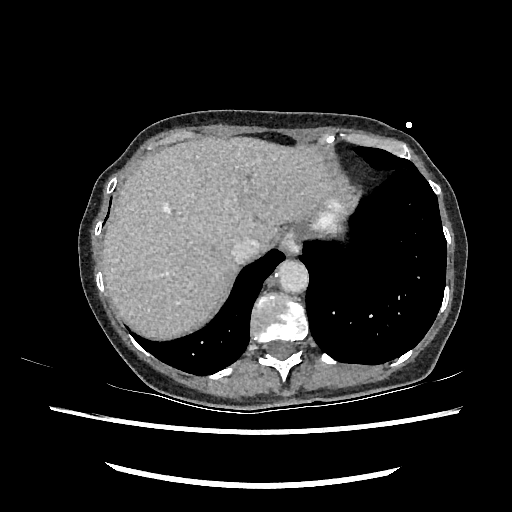
Abdomen, Computed tomography
The liver is bounded by <box>104,137,339,336</box>.